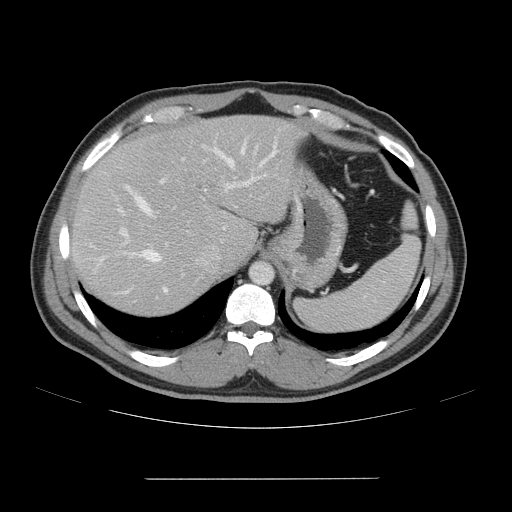
512x512; CT; Abdomen

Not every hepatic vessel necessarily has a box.
{
  "partial": true,
  "hepatic_vessel": {
    "n_total": 18,
    "boxes": [
      "(left=260, top=141, right=277, bottom=165)",
      "(left=126, top=186, right=133, bottom=193)",
      "(left=160, top=179, right=165, bottom=183)",
      "(left=255, top=145, right=257, bottom=153)",
      "(left=212, top=147, right=233, bottom=166)",
      "(left=98, top=258, right=102, bottom=265)",
      "(left=134, top=193, right=150, bottom=212)",
      "(left=164, top=287, right=167, bottom=292)",
      "(left=130, top=254, right=133, bottom=256)",
      "(left=141, top=250, right=160, bottom=261)",
      "(left=117, top=208, right=124, bottom=214)",
      "(left=118, top=291, right=127, bottom=293)",
      "(left=241, top=142, right=245, bottom=153)",
      "(left=225, top=176, right=260, bottom=190)",
      "(left=120, top=228, right=128, bottom=245)"
    ]
  }
}